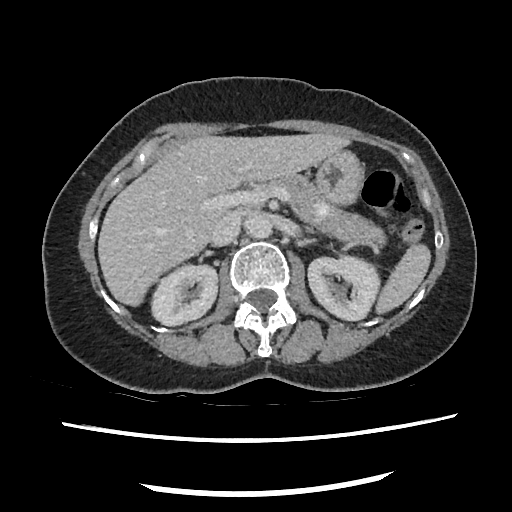 CT scan slice. pancreatic_tumor:
  - left=314, top=202, right=329, bottom=217
pancreas:
  - left=268, top=174, right=382, bottom=240